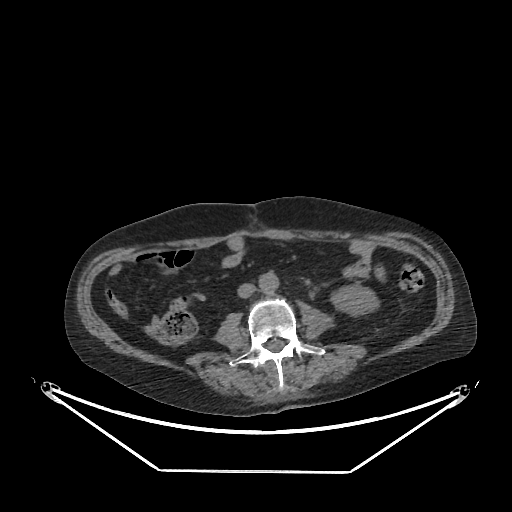 CT scan slice. Image size 512x512.
The kidney is bounded by x1=330 y1=281 x2=379 y2=316.